FLAIR magnetic resonance.
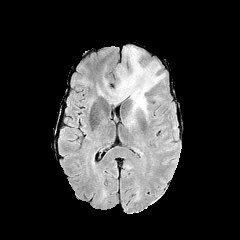
T1-weighted MRI.
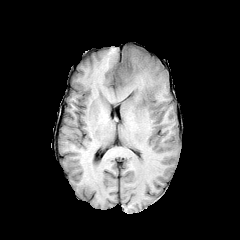
Post-contrast T1-weighted MRI.
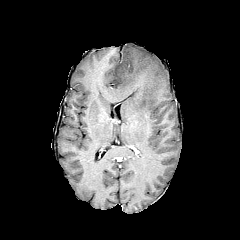
T2-weighted magnetic resonance.
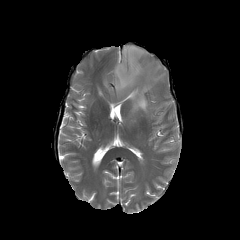
Brain
The edema lies within l=108, t=46, r=164, b=114.